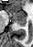
MRI. 33x47. Medial temporal lobe. Anterior hippocampus — l=6, t=10, r=25, b=22.
Posterior hippocampus — l=17, t=23, r=25, b=26.